Slice 116/155, Brain, 240x240
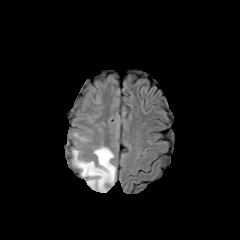
FLAIR magnetic resonance.
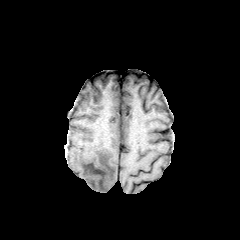
T1-weighted magnetic resonance.
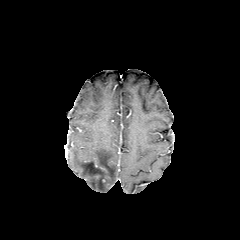
Post-contrast T1-weighted magnetic resonance.
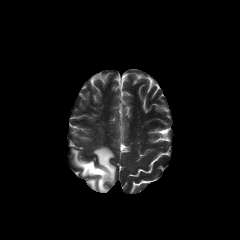
T2-weighted MRI of the same slice.
The non-enhancing tumor core is at <bbox>83, 162, 112, 189</bbox>. The edema is at <bbox>72, 146, 116, 192</bbox>.